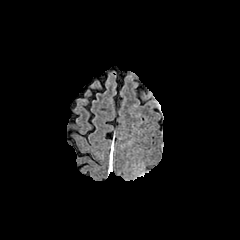
FLAIR magnetic resonance.
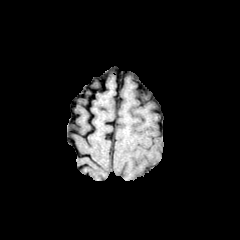
T1-weighted MRI.
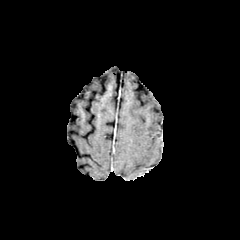
Post-contrast T1-weighted magnetic resonance.
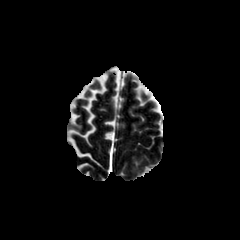
T2-weighted MR of the same slice.
240x240. Brain.
Findings:
• edema: [108, 148, 113, 171]